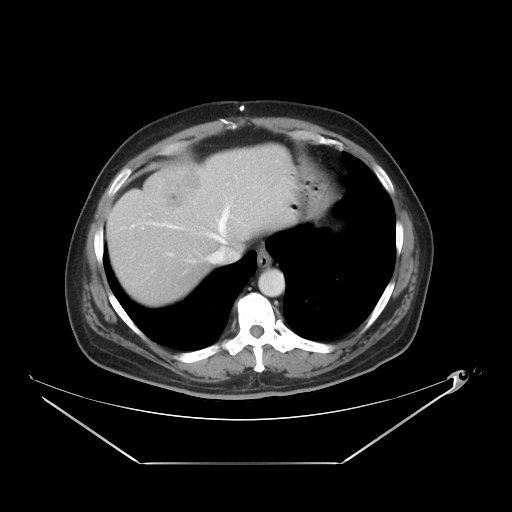

Computed tomography. Abdomen.

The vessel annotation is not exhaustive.
Segmented structures:
- hepatic vessel: x1=220 y1=209 x2=227 y2=232, x1=167 y1=225 x2=173 y2=226, x1=251 y1=184 x2=257 y2=187, x1=219 y1=168 x2=223 y2=171, x1=212 y1=234 x2=226 y2=242, x1=234 y1=195 x2=235 y2=197
- liver tumor: x1=153 y1=166 x2=205 y2=211